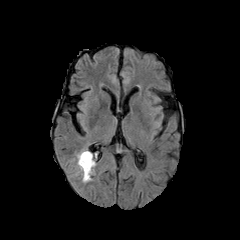
FLAIR magnetic resonance.
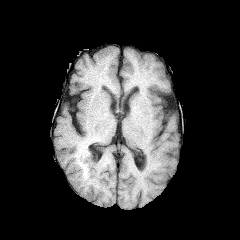
T1-weighted MR image of the same slice.
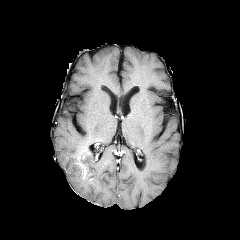
Same slice, post-contrast T1-weighted MR image.
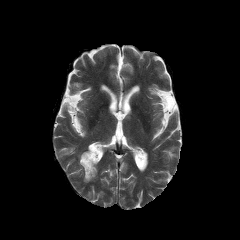
T2-weighted MRI of the same slice.
Brain
edema: 90,162,97,179; 71,144,89,182 | enhancing tumor: 78,150,91,180 | non-enhancing tumor core: 84,152,96,174